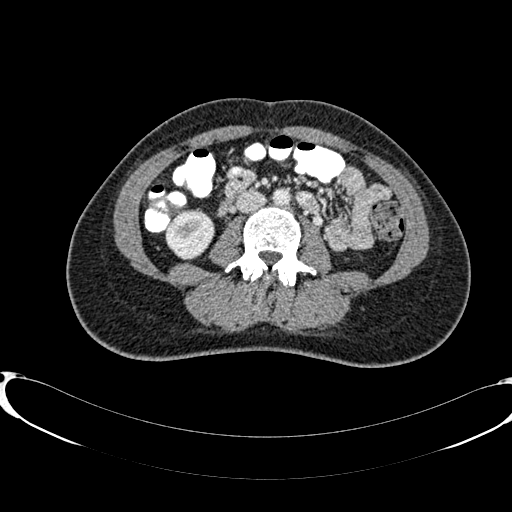
Abdomen; Image size 512x512; Computed tomography
The kidney lies within {"x1": 167, "y1": 213, "x2": 212, "y2": 256}.